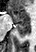
MRI slice; Medial temporal lobe

Posterior hippocampus = (16,23,29,36).
Anterior hippocampus = (7,7,29,22).